Slice 322/536; Image width 700 mm; 512x512; CT slice 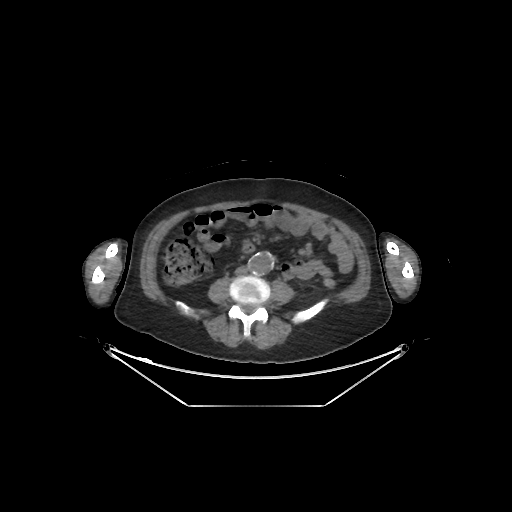
Bone at (left=176, top=301, right=190, bottom=313), (left=293, top=300, right=326, bottom=322), (left=387, top=242, right=398, bottom=255), (left=402, top=262, right=413, bottom=279), (left=229, top=272, right=269, bottom=335), (left=92, top=243, right=117, bottom=283).